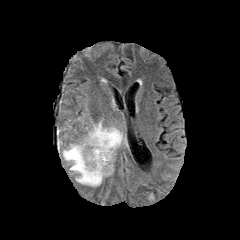
FLAIR MR.
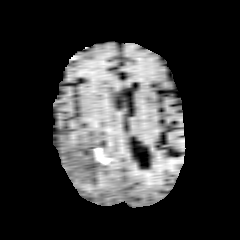
T1-weighted magnetic resonance.
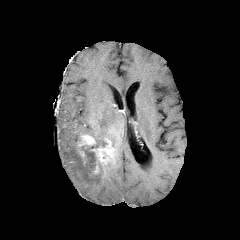
Post-contrast T1-weighted MR.
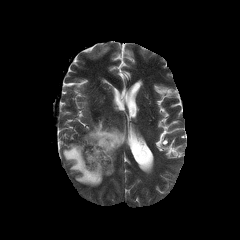
Same slice, T2-weighted MRI.
240x240 px
Annotated regions:
* edema: bbox=[61, 121, 125, 186]
* non-enhancing tumor core: bbox=[105, 131, 119, 147]
* enhancing tumor: bbox=[80, 134, 95, 145]; bbox=[93, 138, 117, 163]